Image size 512x512. Slice 529/707. CT scan slice.
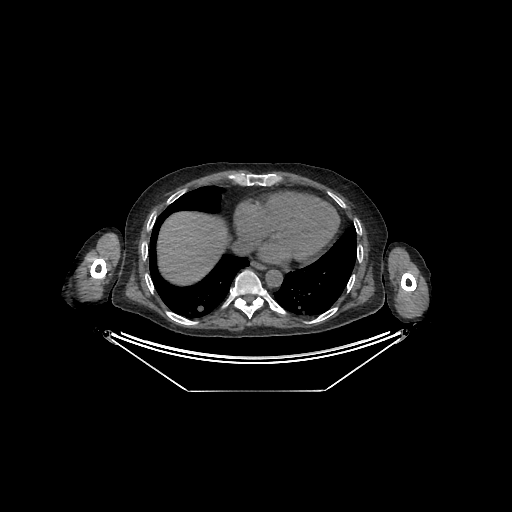
The liver appears at (left=157, top=211, right=229, bottom=284).